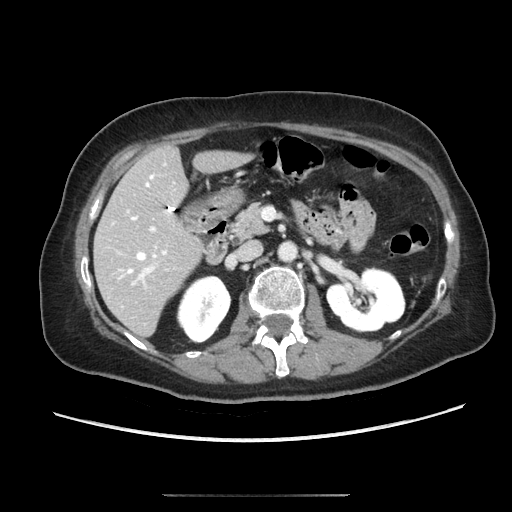

CT image.
The pancreas lies within [233, 204, 266, 241].